FLAIR magnetic resonance.
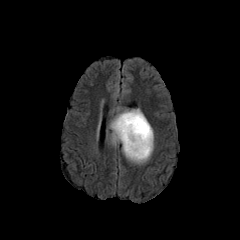
T1-weighted MRI.
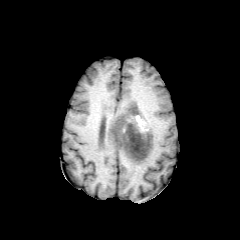
Post-contrast T1-weighted magnetic resonance.
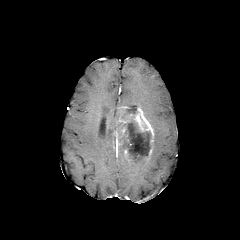
T2-weighted MR.
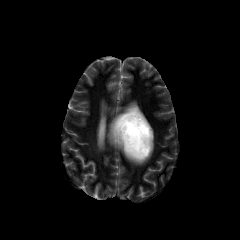
Brain | 240x240
Segmented structures:
• edema: x1=121 y1=133 x2=154 y2=165, x1=106 y1=106 x2=123 y2=149
• non-enhancing tumor core: x1=122 y1=108 x2=131 y2=119, x1=119 y1=120 x2=151 y2=161
• enhancing tumor: x1=115 y1=108 x2=153 y2=142, x1=114 y1=127 x2=125 y2=145